Field of view 360x360 mm, Slice 170/689, 512x512, Computed tomography 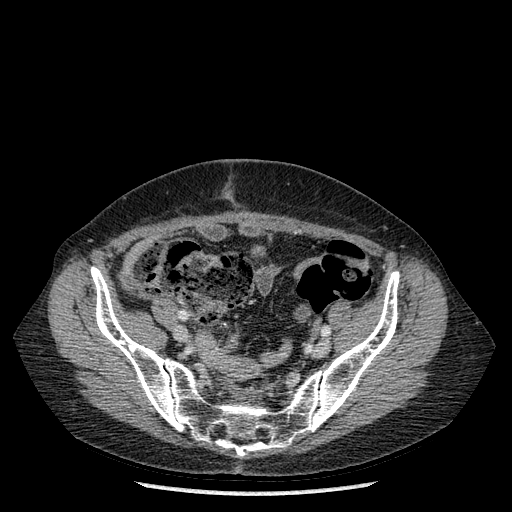
Bone — [90, 266, 399, 457].